CT
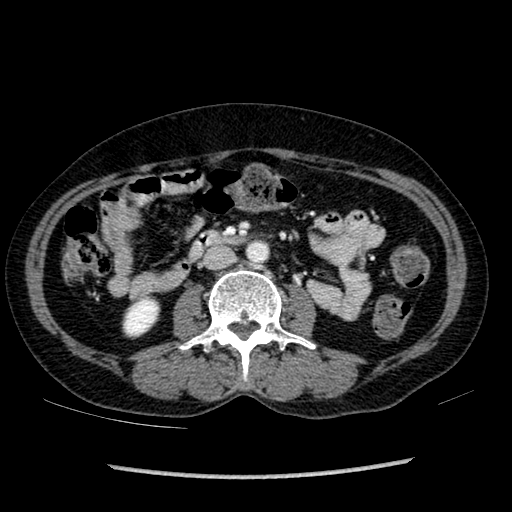

kidney: [x1=124, y1=299, x2=157, y2=335]